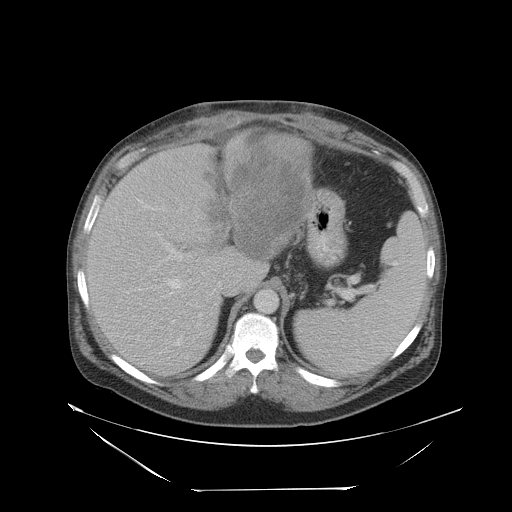

CT slice
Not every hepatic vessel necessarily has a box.
Annotated regions:
* liver tumor: l=188, t=130, r=306, b=262
* hepatic vessel: l=164, t=278, r=182, b=288; l=176, t=337, r=181, b=344; l=188, t=254, r=190, b=256; l=149, t=267, r=155, b=270; l=136, t=198, r=165, b=210; l=165, t=243, r=182, b=260